Hippocampus. MRI slice. 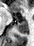
- posterior hippocampus: left=16, top=21, right=28, bottom=33